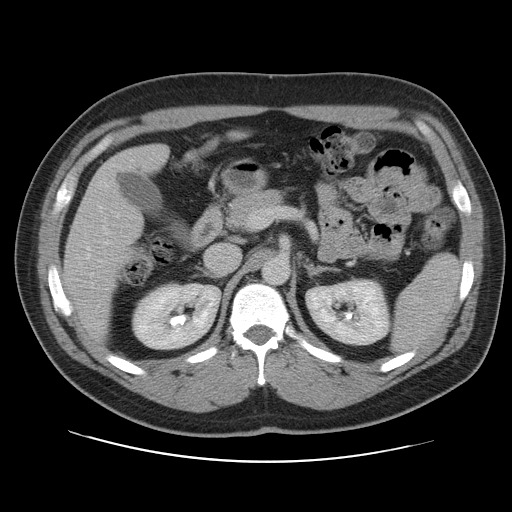

Abdomen; CT

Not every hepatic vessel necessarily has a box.
7 hepatic vessel regions appear at (left=116, top=214, right=119, bottom=217), (left=103, top=226, right=107, bottom=234), (left=113, top=162, right=113, bottom=165), (left=80, top=313, right=81, bottom=315), (left=91, top=285, right=93, bottom=288), (left=99, top=206, right=102, bottom=210), (left=87, top=247, right=90, bottom=249).